CT slice, 512x512

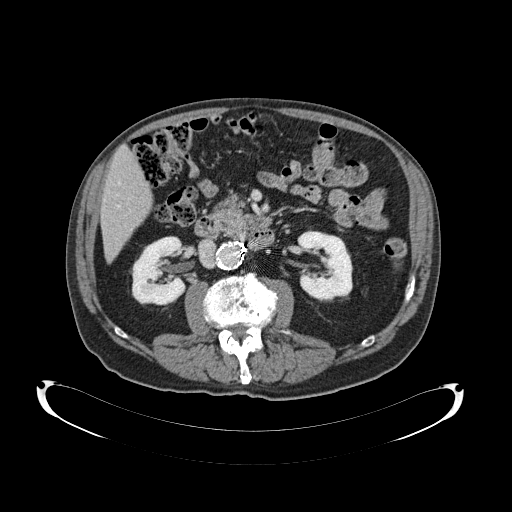
pancreas: 211 194 250 241